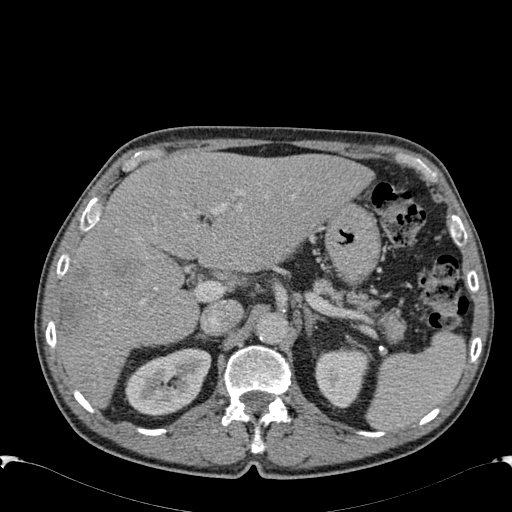
CT. Abdomen. Segmented structures:
- liver: <bbox>53, 150, 374, 406</bbox>
- kidney: <bbox>126, 349, 210, 414</bbox>, <bbox>316, 350, 368, 407</bbox>
- liver lesion: <bbox>114, 261, 133, 277</bbox>, <bbox>69, 269, 93, 286</bbox>, <bbox>62, 293, 90, 334</bbox>